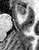 Hippocampus; MR
anterior_hippocampus:
  - bbox(15, 5, 25, 14)